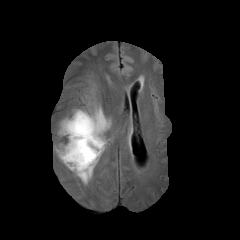
FLAIR MR image.
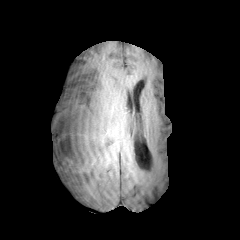
Same slice, T1-weighted MR.
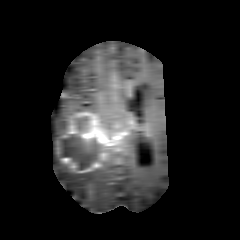
Same slice, post-contrast T1-weighted MRI.
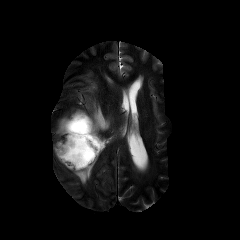
T2-weighted MR.
Head
2 enhancing tumor regions are bounded by (left=67, top=112, right=109, bottom=160), (left=79, top=162, right=101, bottom=172). 2 edema regions are located at (left=56, top=106, right=111, bottom=137), (left=74, top=173, right=92, bottom=184). 2 non-enhancing tumor core regions are bounded by (left=57, top=122, right=103, bottom=173), (left=72, top=116, right=87, bottom=131).